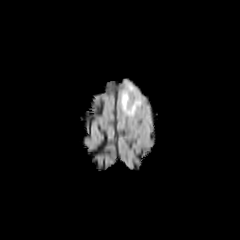
FLAIR MRI.
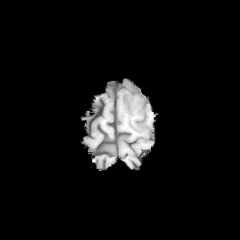
T1-weighted magnetic resonance.
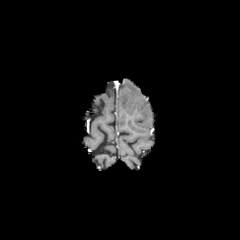
Same slice, post-contrast T1-weighted MR.
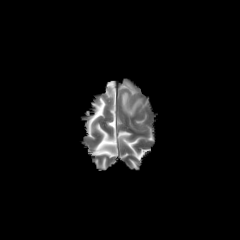
T2-weighted MR image.
Head
The edema is at region(121, 91, 136, 114).